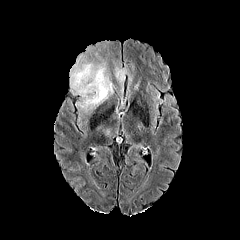
FLAIR MRI.
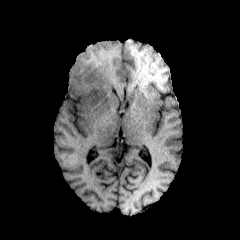
T1-weighted MR image.
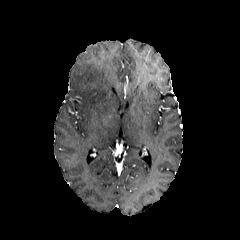
Post-contrast T1-weighted magnetic resonance of the same slice.
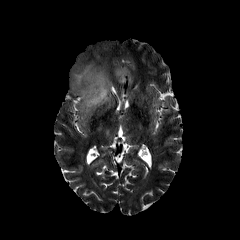
T2-weighted magnetic resonance.
• edema: {"x1": 115, "y1": 66, "x2": 126, "y2": 85}, {"x1": 70, "y1": 58, "x2": 113, "y2": 112}